Field of view 37x50 mm, Slice index 5, Image size 37x50, MRI slice
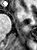

• anterior hippocampus: (15,6,22,12)